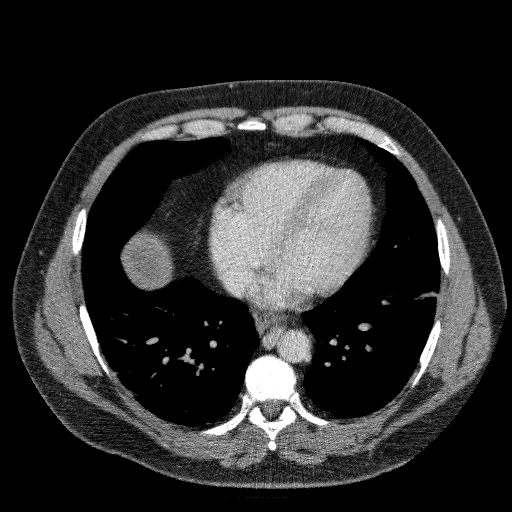
Abdomen | 512x512 | CT image

Segmented structures:
* liver: [122, 236, 172, 287]